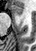 MR. The anterior hippocampus is at x1=14, y1=6, x2=22, y2=16.